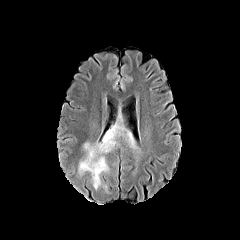
FLAIR MR.
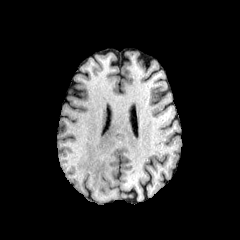
T1-weighted MR.
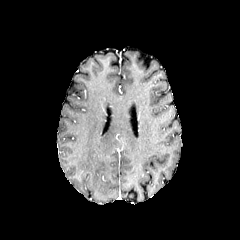
Post-contrast T1-weighted MRI.
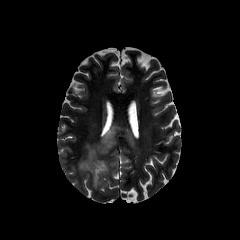
T2-weighted MR image of the same slice.
Image size 240x240, Brain
{"edema": ["79 124 123 189"]}